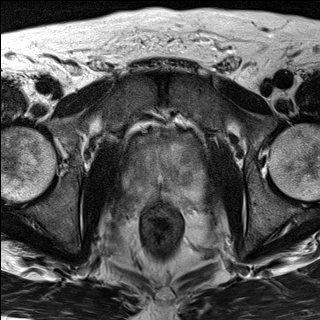
T2-weighted MRI.
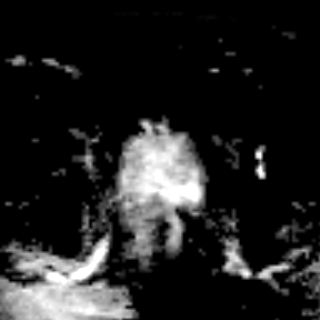
ADC MR of the same slice.
Pelvis; Image size 320x320
Prostate transition zone = bbox(128, 134, 206, 190).
Prostate peripheral zone = bbox(119, 147, 209, 210).